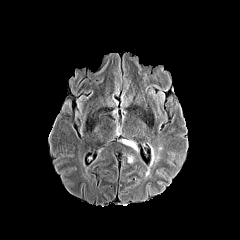
FLAIR magnetic resonance.
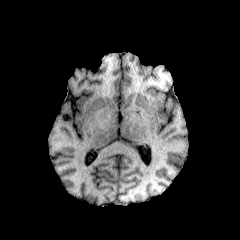
T1-weighted MR image of the same slice.
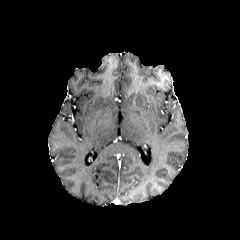
Same slice, post-contrast T1-weighted MRI.
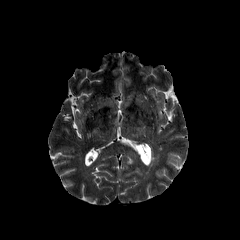
T2-weighted MRI.
Image size 240x240. Brain.
2 edema regions are located at 145:143:162:177, 118:140:136:147.